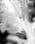
Magnetic resonance
Posterior hippocampus: rect(15, 32, 25, 37).